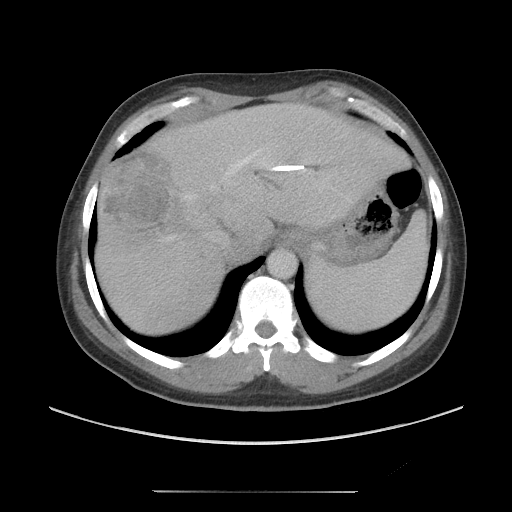
Liver. CT slice. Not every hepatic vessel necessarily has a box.
The liver tumor appears at bbox(102, 155, 174, 232). 3 hepatic vessel regions appear at bbox(166, 236, 176, 240); bbox(183, 194, 195, 199); bbox(226, 149, 260, 174).